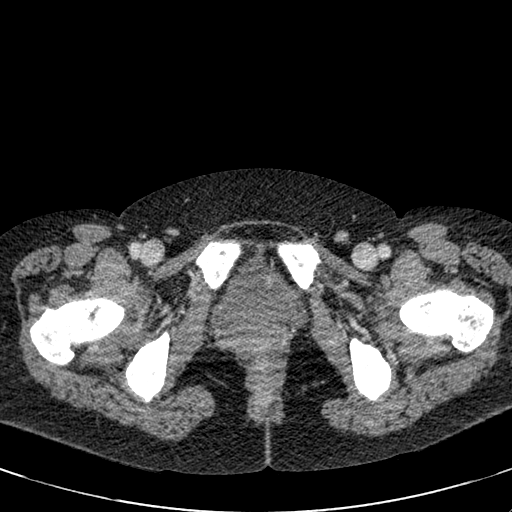
CT | Image size 512x512

<segmentation>
  <urinary_bladder>(210, 258, 307, 335)</urinary_bladder>
</segmentation>